240x240. Field of view 240x240 mm. Head.
FLAIR magnetic resonance.
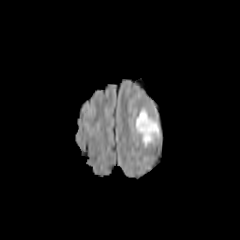
T1-weighted MR.
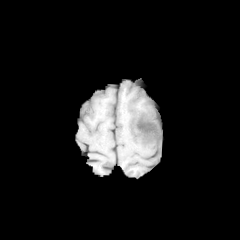
Post-contrast T1-weighted MRI.
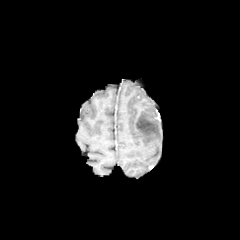
T2-weighted magnetic resonance.
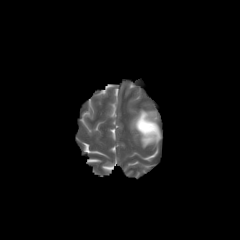
Non-enhancing tumor core — region(137, 119, 152, 131).
Edema — region(135, 109, 161, 146).